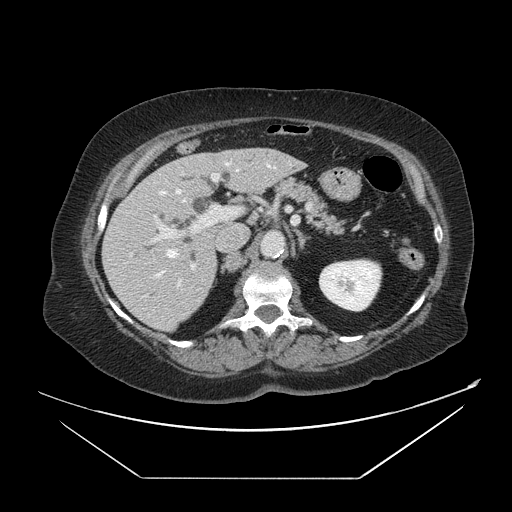

Computed tomography

Pancreas at {"x1": 276, "y1": 178, "x2": 342, "y2": 233}.